FLAIR MR.
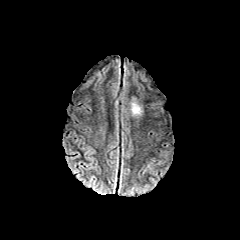
T1-weighted MR image.
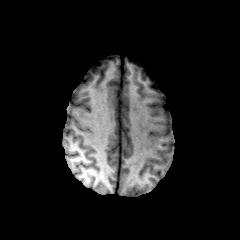
Post-contrast T1-weighted MRI.
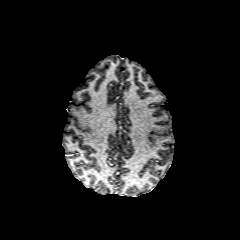
T2-weighted MR image.
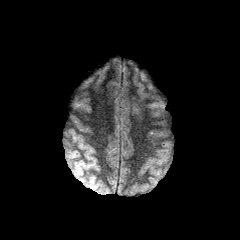
Brain | 240x240
Edema = l=131, t=103, r=140, b=113.